Brain
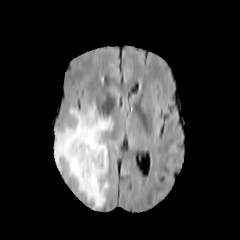
FLAIR magnetic resonance.
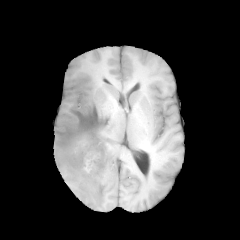
Same slice, T1-weighted MR.
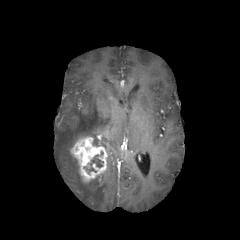
Post-contrast T1-weighted MRI.
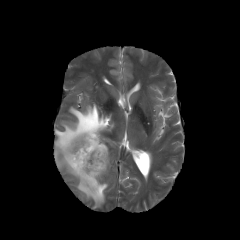
T2-weighted magnetic resonance.
edema:
  - (x1=53, y1=102, x2=113, y2=208)
enhancing_tumor:
  - (x1=71, y1=136, x2=107, y2=182)
non-enhancing_tumor_core:
  - (x1=84, y1=157, x2=102, y2=174)